Brain; Slice index 19
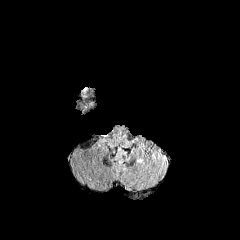
FLAIR magnetic resonance.
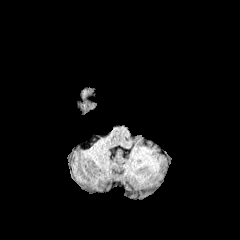
T1-weighted MRI.
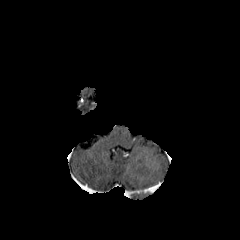
Post-contrast T1-weighted MR image.
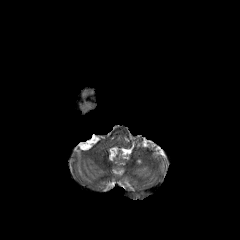
Same slice, T2-weighted MR image.
Non-enhancing tumor core — 75,87,95,112.